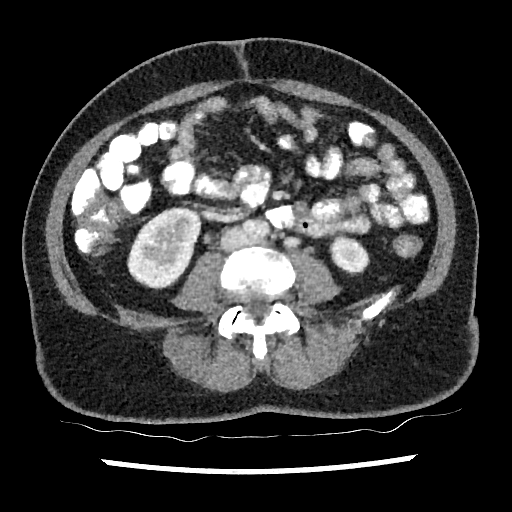

Abdomen | CT scan slice

Kidney: bounding box 128, 209, 199, 286; 332, 242, 367, 271.